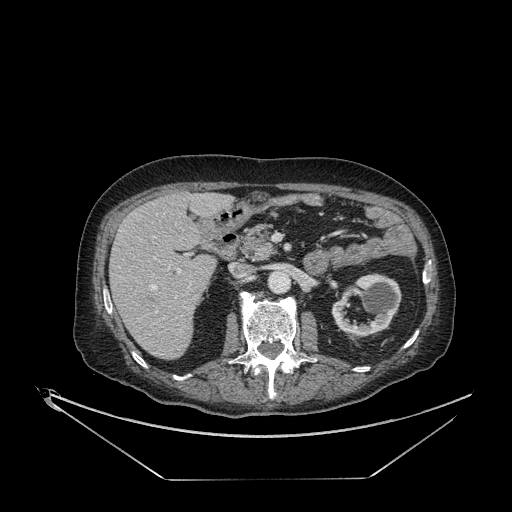 512x512 px, CT scan slice

The liver is located at box=[110, 193, 233, 359]. The kidney appears at box=[332, 274, 400, 336].